Chest. 512x512 px. CT scan slice. Slice 170/248.
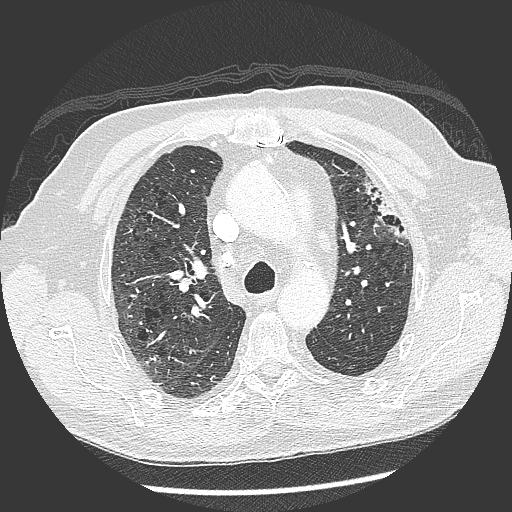

Lung tumor: bounding box x1=362 y1=171 x2=407 y2=238.